FLAIR MR.
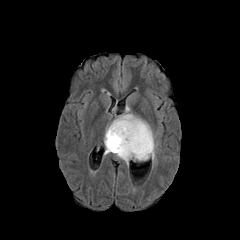
T1-weighted MRI.
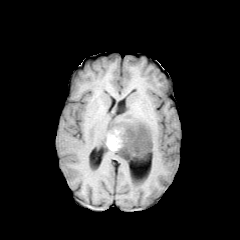
Post-contrast T1-weighted MRI.
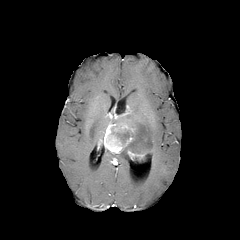
T2-weighted MR.
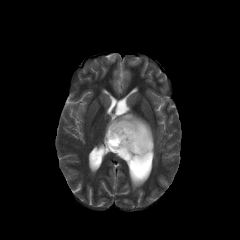
Annotated regions:
- non-enhancing tumor core: <box>117,124,152,162</box>
- edema: <box>113,153,129,167</box>, <box>109,99,157,164</box>
- enhancing tumor: <box>127,150,146,159</box>, <box>104,117,136,153</box>